Computed tomography. Liver.
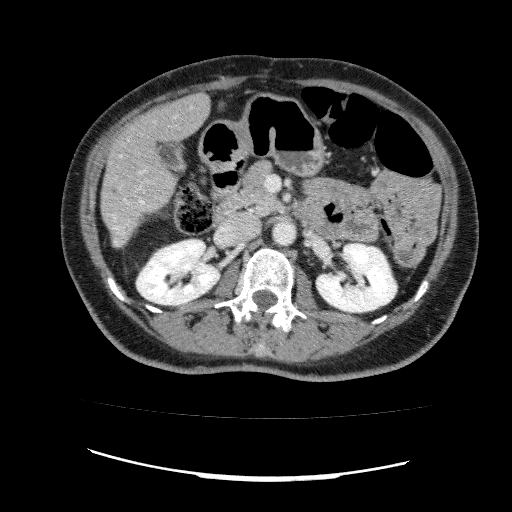

{"kidney": ["(316, 244, 396, 311)", "(136, 240, 219, 304)"], "liver": ["(99, 92, 211, 247)"], "hepatic_lesion": ["(138, 211, 149, 224)"]}